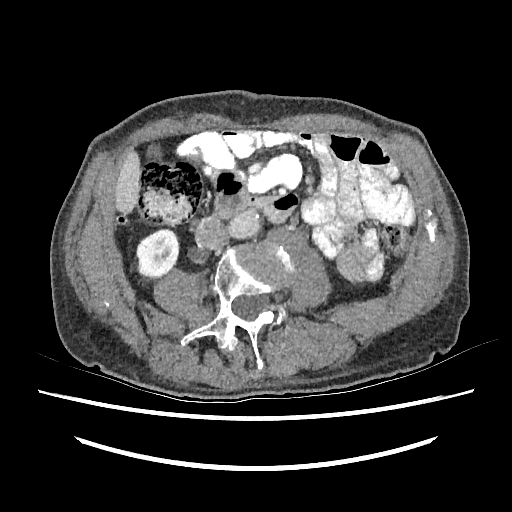
512x512. CT slice.
<segmentation>
  <liver><box>115,151,139,213</box></liver>
  <kidney><box>137,230,178,276</box></kidney>
</segmentation>